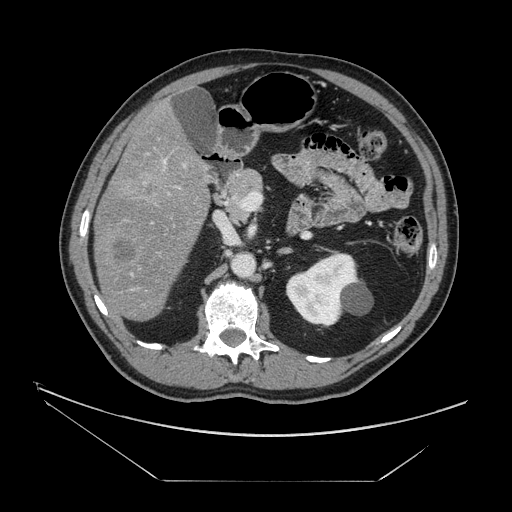 CT slice | Image size 512x512 | Liver

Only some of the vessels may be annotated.
Liver tumor: box(144, 183, 153, 197); box(115, 240, 135, 261).
Hepatic vessel: box(163, 160, 165, 162).